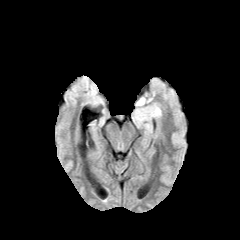
FLAIR MRI.
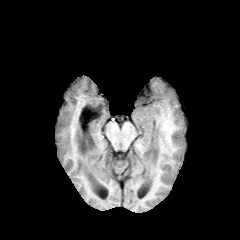
Same slice, T1-weighted MRI.
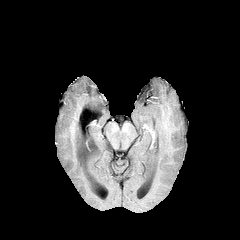
Post-contrast T1-weighted MR.
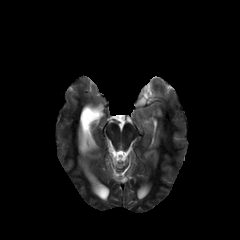
T2-weighted MRI.
240x240 px
<segmentation>
  <edema>(136, 105, 163, 121), (135, 97, 152, 107)</edema>
  <non-enhancing_tumor_core>(139, 88, 151, 103)</non-enhancing_tumor_core>
</segmentation>